512x512 | CT scan slice | Abdomen

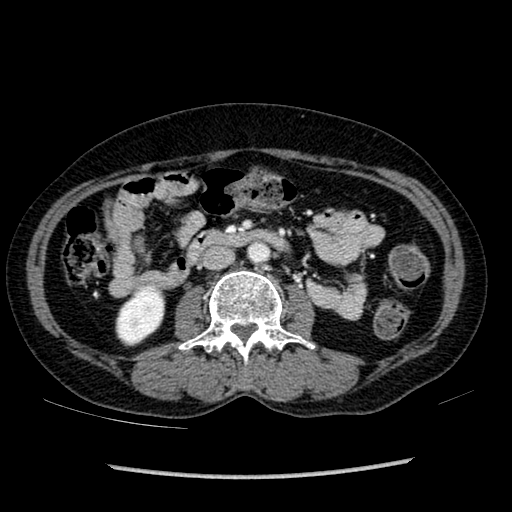 kidney:
  - 117,286,163,343